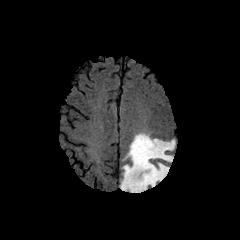
FLAIR MR image.
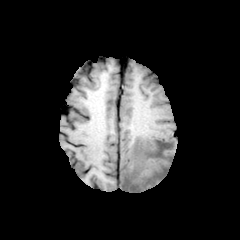
T1-weighted MR image.
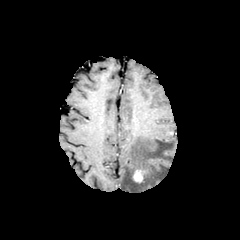
Post-contrast T1-weighted MRI.
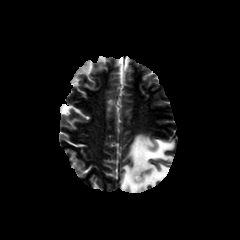
T2-weighted MR image.
enhancing_tumor:
  - {"x1": 132, "y1": 166, "x2": 148, "y2": 183}
edema:
  - {"x1": 120, "y1": 132, "x2": 175, "y2": 192}